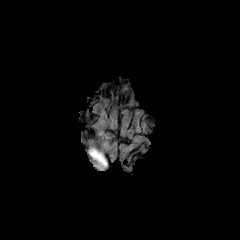
FLAIR MR.
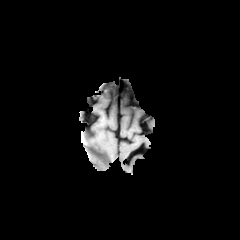
T1-weighted MRI of the same slice.
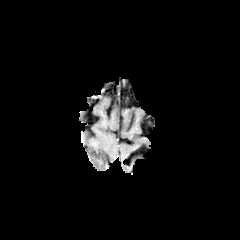
Post-contrast T1-weighted MR.
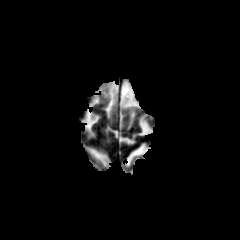
Same slice, T2-weighted MR image.
Image size 240x240.
{
  "edema": [
    "l=89, t=149, r=106, b=167"
  ]
}